MRI slice; Medial temporal lobe; Slice index 10
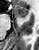
anterior hippocampus: [14, 5, 27, 18]